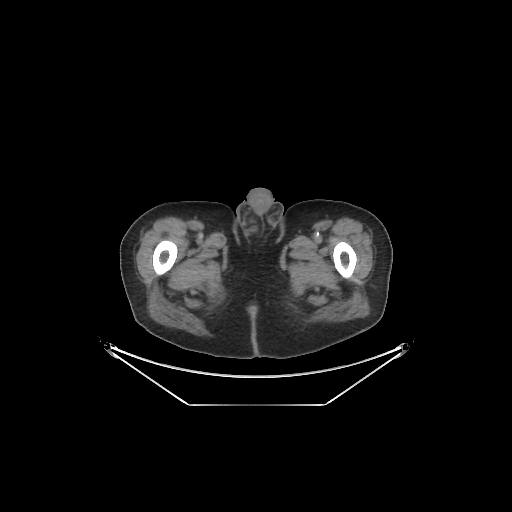
512x512 px, Computed tomography
* bone: [333,241,356,278], [153,240,177,274]